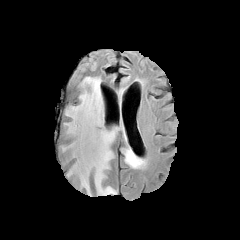
FLAIR MR.
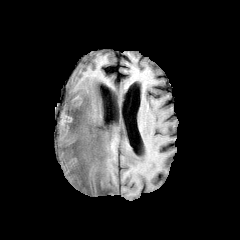
T1-weighted MR image of the same slice.
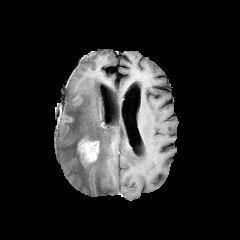
Post-contrast T1-weighted MR.
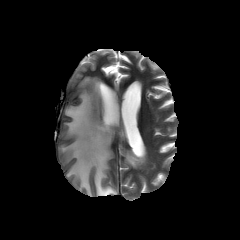
T2-weighted magnetic resonance of the same slice.
Image size 240x240. Brain.
enhancing_tumor:
  - (77, 139, 98, 163)
edema:
  - (62, 76, 125, 195)
  - (121, 148, 138, 167)